FLAIR MR.
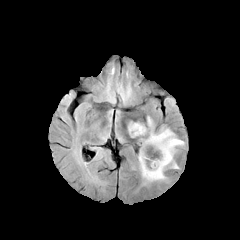
T1-weighted magnetic resonance.
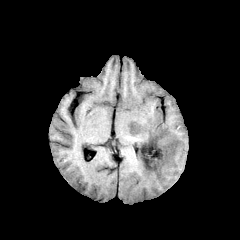
Post-contrast T1-weighted magnetic resonance.
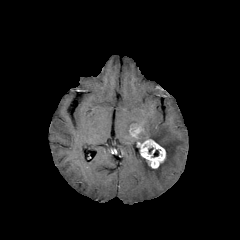
T2-weighted magnetic resonance.
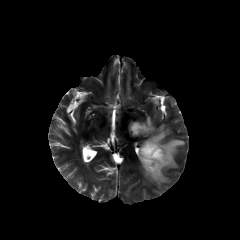
Brain.
Enhancing tumor at <bbox>139, 139, 165, 168</bbox>, <bbox>130, 123, 143, 136</bbox>.
Edema at <bbox>128, 116, 184, 180</bbox>.